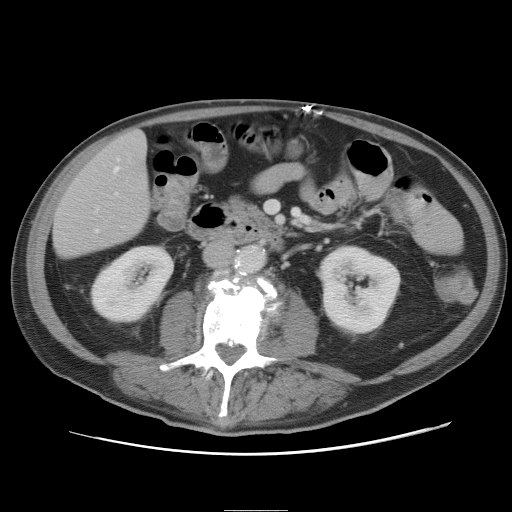 512x512; Liver; CT image
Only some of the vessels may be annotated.
Hepatic vessel: 115 167 118 171, 118 159 119 160, 137 131 140 133, 96 230 98 232, 96 210 97 212.